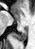
Magnetic resonance. Hippocampus.

posterior hippocampus: {"x1": 11, "y1": 30, "x2": 27, "y2": 41}